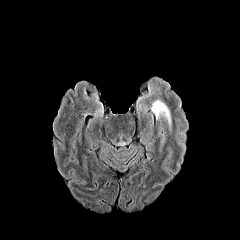
FLAIR MR image.
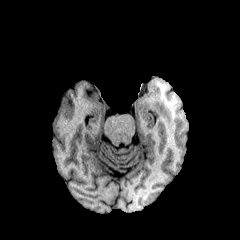
T1-weighted magnetic resonance.
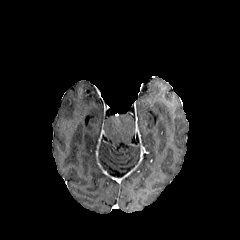
Post-contrast T1-weighted magnetic resonance of the same slice.
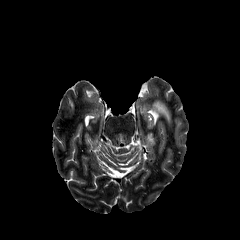
Same slice, T2-weighted MR.
Edema: <bbox>150, 100, 172, 135</bbox>.